Slice 96 of 155. Head.
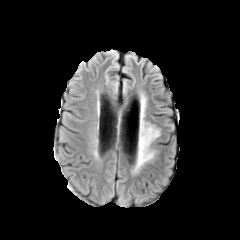
FLAIR MR image.
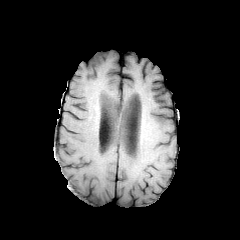
T1-weighted MR.
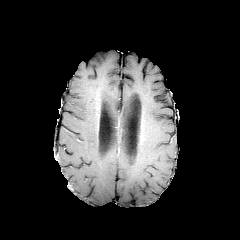
Post-contrast T1-weighted MR image of the same slice.
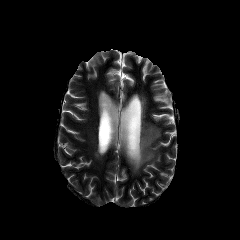
T2-weighted MR of the same slice.
Findings:
- edema: box=[135, 114, 159, 169]